CT slice. Slice index 139.
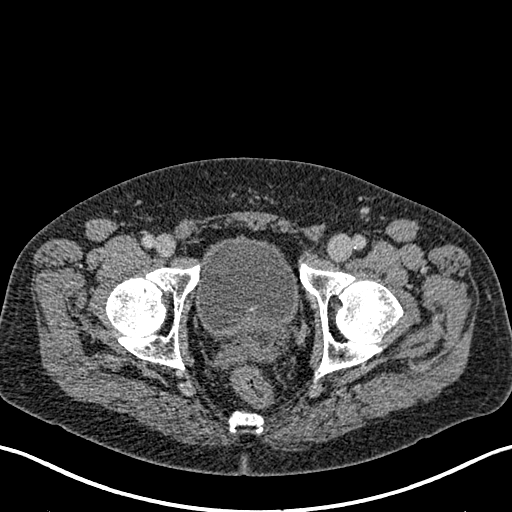 * urinary bladder: (195, 235, 298, 330)